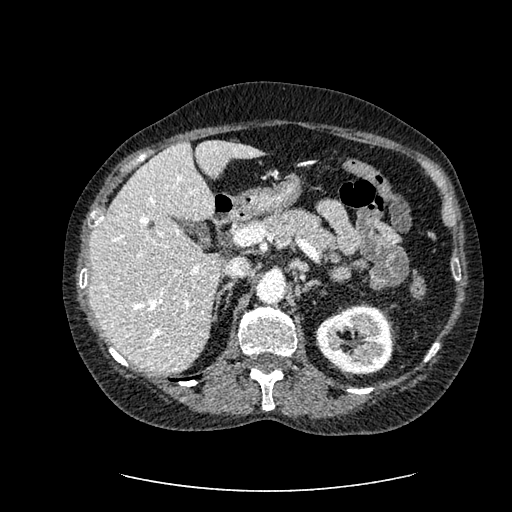
CT image. 512x512.
Liver — 90 141 263 373.
Focal liver lesion — 147 220 155 230.
Kidney — 317 306 392 373.